240x240 | Slice index 76
FLAIR MR image.
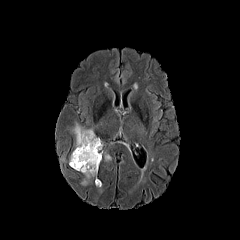
T1-weighted MRI.
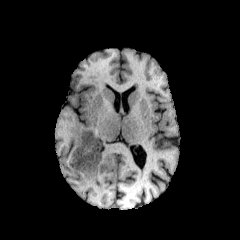
Post-contrast T1-weighted MR image.
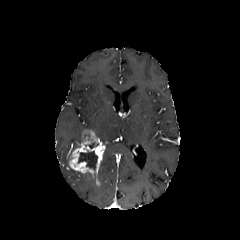
T2-weighted magnetic resonance.
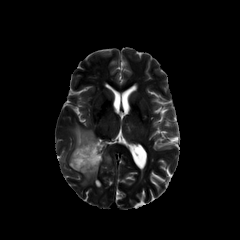
Segmented structures:
• enhancing tumor: [x1=68, y1=130, x2=105, y2=178]
• non-enhancing tumor core: [x1=78, y1=150, x2=97, y2=170]
• edema: [x1=81, y1=172, x2=93, y2=185], [x1=72, y1=123, x2=89, y2=148]